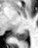
Magnetic resonance | Image size 38x48 | Medial temporal lobe

Posterior hippocampus — <bbox>14, 30, 28, 40</bbox>.